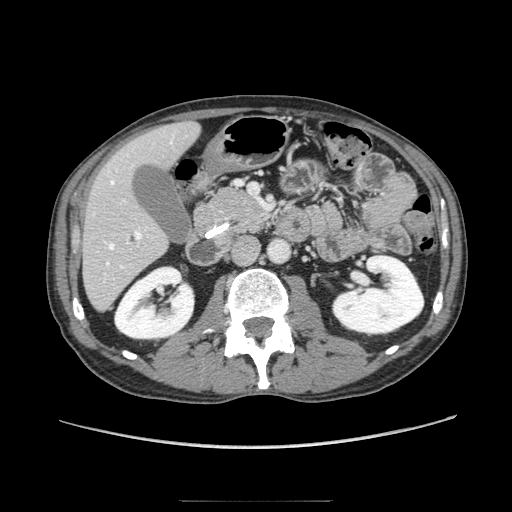
Computed tomography | 512x512 px

Pancreas at box=[195, 187, 266, 242].